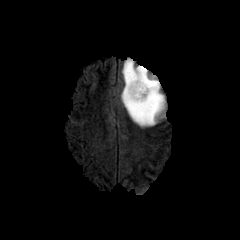
FLAIR magnetic resonance.
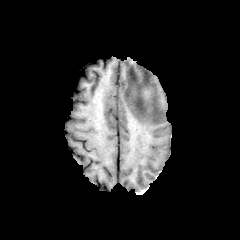
T1-weighted MR image.
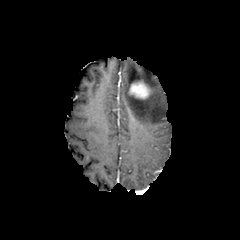
Same slice, post-contrast T1-weighted magnetic resonance.
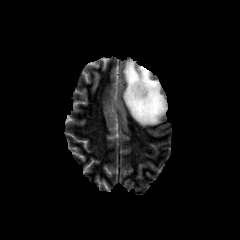
T2-weighted MR image.
The enhancing tumor is at l=129, t=82, r=148, b=98. 2 non-enhancing tumor core regions are located at l=129, t=94, r=147, b=101; l=128, t=78, r=143, b=93. The edema lies within l=121, t=59, r=165, b=126.